Slice index 117 | CT slice | Abdomen 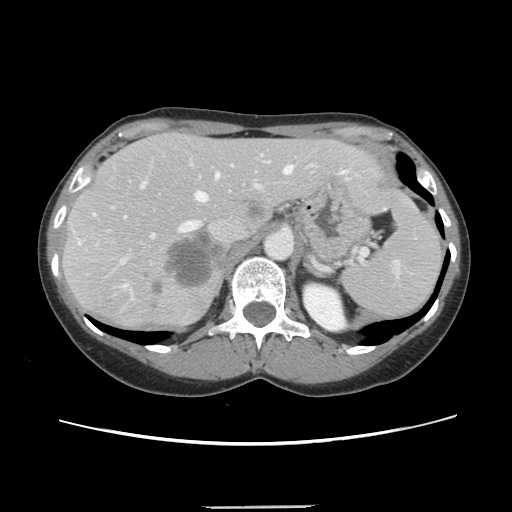

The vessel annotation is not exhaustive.
Findings:
• hepatic vessel: <bbox>93, 213, 95, 215</bbox>, <bbox>190, 162, 191, 164</bbox>, <bbox>254, 184, 259, 187</bbox>, <bbox>215, 174, 218, 177</bbox>, <bbox>150, 234, 153, 237</bbox>, <bbox>195, 192, 206, 201</bbox>, <bbox>122, 285, 127, 286</bbox>, <bbox>140, 182, 144, 187</bbox>, <bbox>179, 220, 198, 231</bbox>, <bbox>120, 259, 124, 263</bbox>, <bbox>265, 161, 269, 162</bbox>, <bbox>283, 165, 291, 173</bbox>, <bbox>76, 239, 80, 243</bbox>
• liver tumor: <bbox>248, 201, 264, 218</bbox>, <bbox>167, 234, 224, 287</bbox>